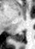
MRI. Medial temporal lobe. Annotated regions:
• posterior hippocampus: [14, 33, 23, 41]